CT image; Liver

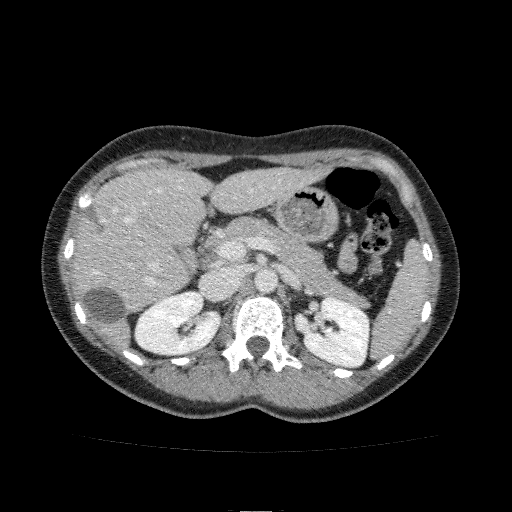 Annotated regions:
- liver: (73,166,328,311), (82,305,131,347)
- kidney: (135,292,219,354), (295,297,368,366)